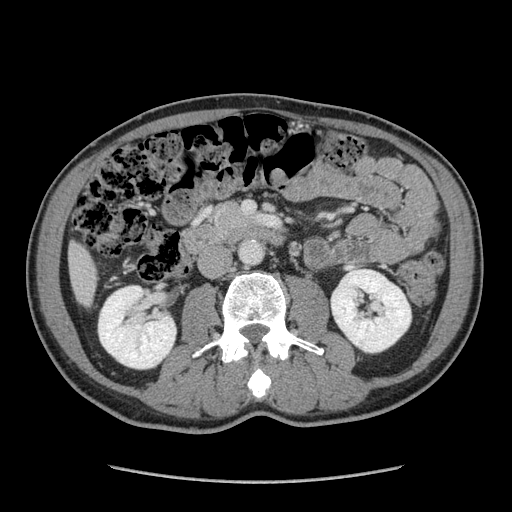
CT slice
Annotated regions:
* pancreas: region(210, 205, 251, 233)